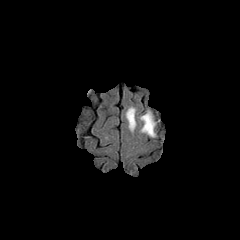
FLAIR MRI.
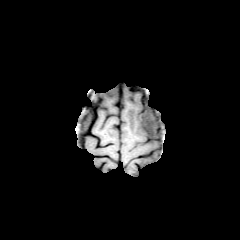
T1-weighted MRI of the same slice.
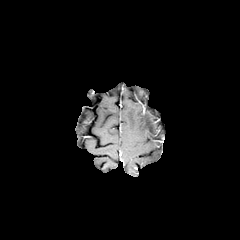
Same slice, post-contrast T1-weighted MR image.
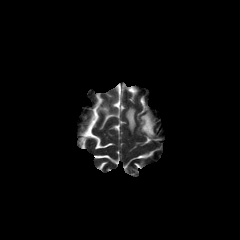
T2-weighted MRI.
Head.
2 edema regions are located at 140,113,155,136; 126,107,135,130.